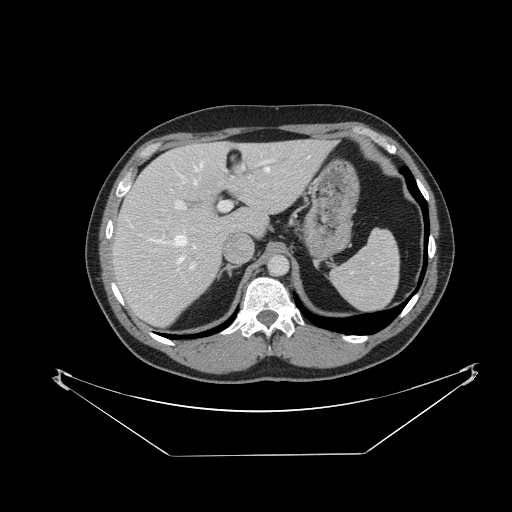
512x512 px | CT slice
Spleen at <box>332,229,399,312</box>.